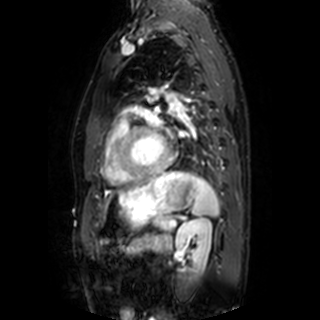
MR. 320x320 px. Cardiac.

The left atrium appears at {"x1": 150, "y1": 132, "x2": 164, "y2": 153}.